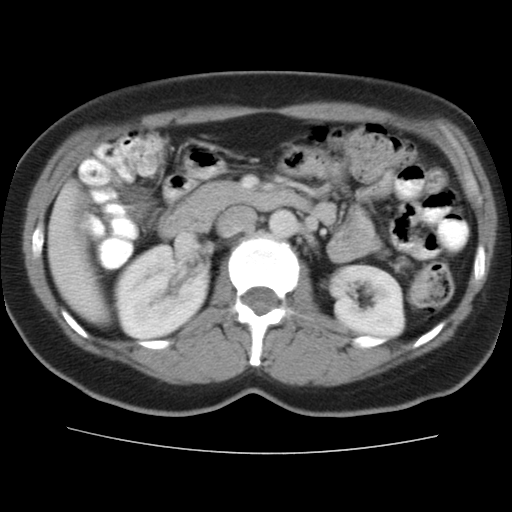

CT image

The colon tumor is at (411,269,428,298).